Image size 36x52; MRI; Field of view 36 mm wide, 1.00 mm slice spacing
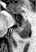
Segmented structures:
- anterior hippocampus: bbox(24, 20, 26, 21)
- posterior hippocampus: bbox(16, 22, 29, 38)